FLAIR magnetic resonance.
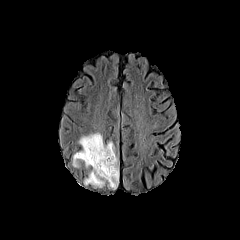
T1-weighted magnetic resonance.
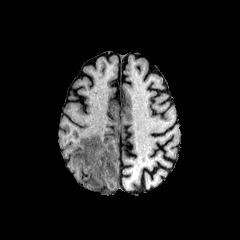
Post-contrast T1-weighted MRI.
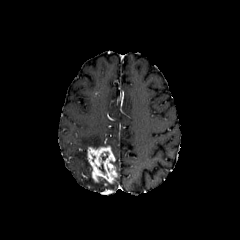
T2-weighted magnetic resonance.
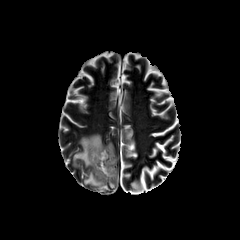
{
  "enhancing_tumor": [
    "[86,146,117,183]"
  ],
  "edema": [
    "[85,174,108,187]",
    "[107,173,118,189]",
    "[73,133,106,168]"
  ]
}